CT slice. Slice 176/565.

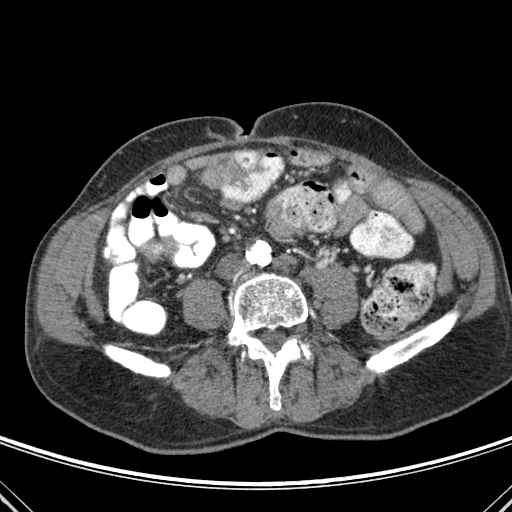

bone: x1=228 y1=273 x2=311 y2=410, x1=366 y1=311 x2=458 y2=373, x1=104 y1=345 x2=170 y2=377